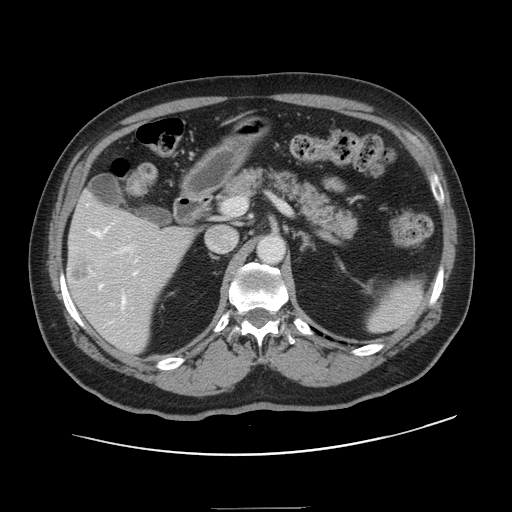
CT
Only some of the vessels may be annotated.
liver tumor: <box>73,263,89,282</box> | hepatic vessel: <box>86,204,88,205</box>, <box>133,272,136,275</box>, <box>99,284,102,288</box>, <box>88,227,108,237</box>, <box>122,247,130,250</box>, <box>121,295,125,308</box>, <box>135,260,136,261</box>